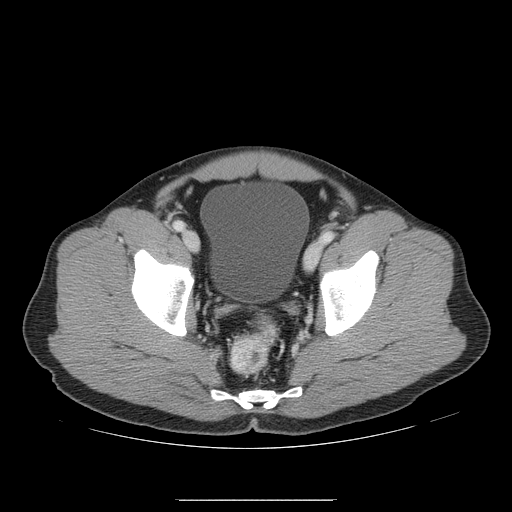
CT image.
The colon tumor lies within region(231, 340, 255, 370).